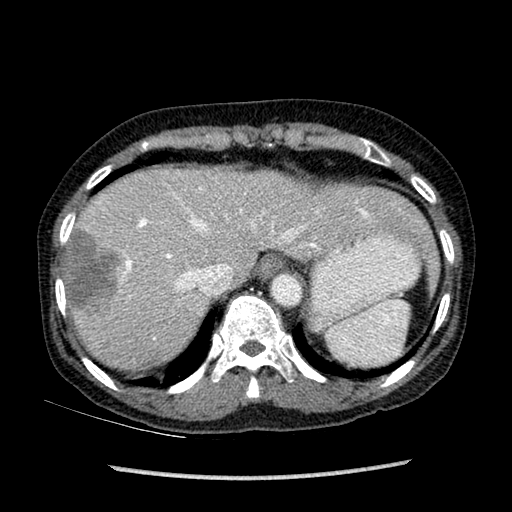 512x512 px. CT slice. Liver — (left=69, top=164, right=438, bottom=369).
Focal liver lesion — (left=58, top=226, right=125, bottom=318).